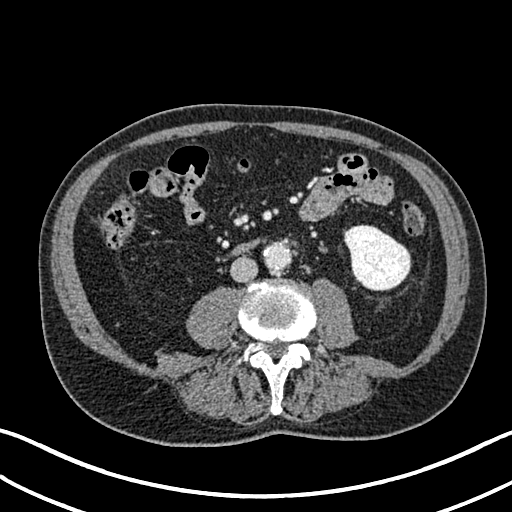 CT image
• kidney: [345, 226, 409, 289]